FLAIR MRI.
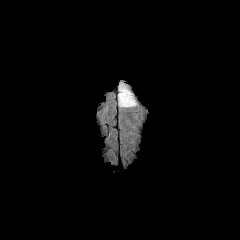
T1-weighted MR.
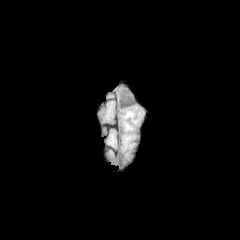
Post-contrast T1-weighted magnetic resonance.
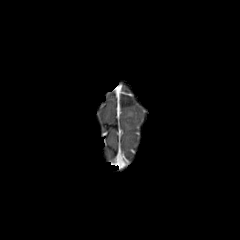
T2-weighted MR.
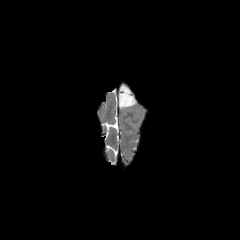
Brain, 240x240
Edema — x1=120, y1=95, x2=134, y2=107.